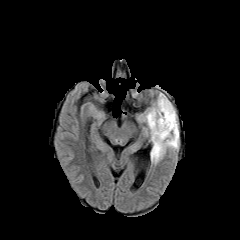
FLAIR MR.
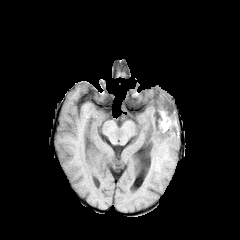
T1-weighted MRI of the same slice.
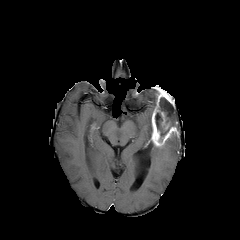
Same slice, post-contrast T1-weighted MR.
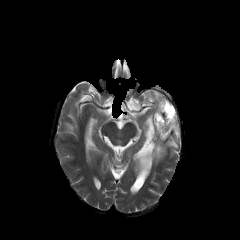
T2-weighted MR of the same slice.
Edema: bounding box box(150, 135, 179, 166); box(139, 104, 153, 139).
Enhancing tumor: bounding box box(150, 86, 178, 147).
Non-enhancing tumor core: bounding box box(159, 98, 175, 125); box(155, 112, 165, 135).